Brain, Slice 82 of 155
FLAIR MR image.
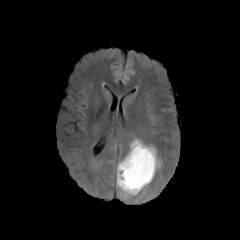
T1-weighted MR.
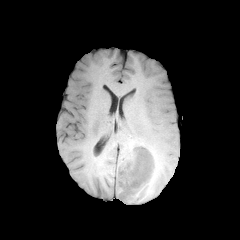
Post-contrast T1-weighted magnetic resonance.
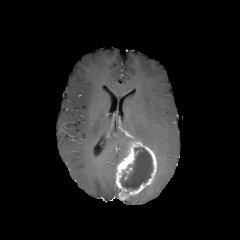
T2-weighted MRI.
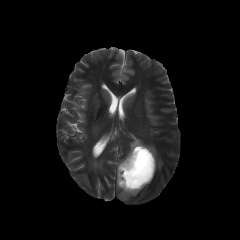
<segmentation>
  <enhancing_tumor>116,141,157,199</enhancing_tumor>
  <non-enhancing_tumor_core>121,147,152,188</non-enhancing_tumor_core>
  <edema>129,137,162,169</edema>
</segmentation>